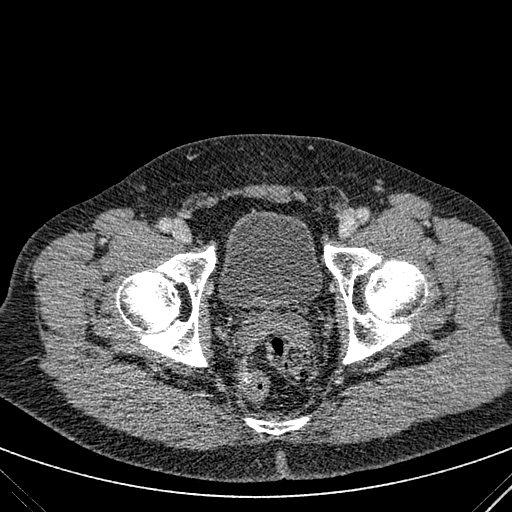
CT scan slice. Lower abdomen.

Urinary bladder: bounding box l=218, t=208, r=323, b=315.